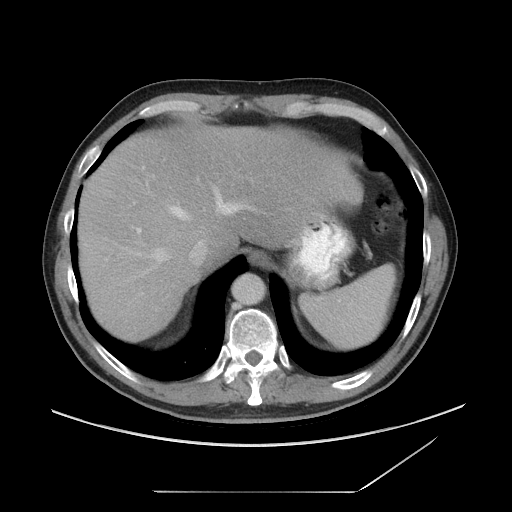
Liver; CT slice
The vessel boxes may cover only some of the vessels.
3 hepatic vessel regions appear at box=[174, 212, 187, 219]; box=[169, 206, 171, 213]; box=[216, 192, 236, 212].